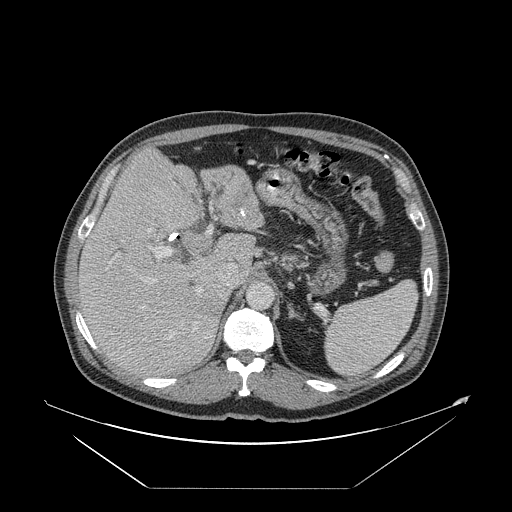

CT scan slice
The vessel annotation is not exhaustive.
The top 15 hepatic vessel regions (of 19) appear at [168,227,177,241], [128,267,131,269], [196,287,202,294], [164,331,176,339], [158,236,163,237], [140,307,144,308], [211,260,242,291], [193,322,197,329], [207,226,212,234], [142,278,155,283], [149,247,172,257], [108,253,120,264], [210,201,212,211], [148,229,151,234], [237,254,243,256].